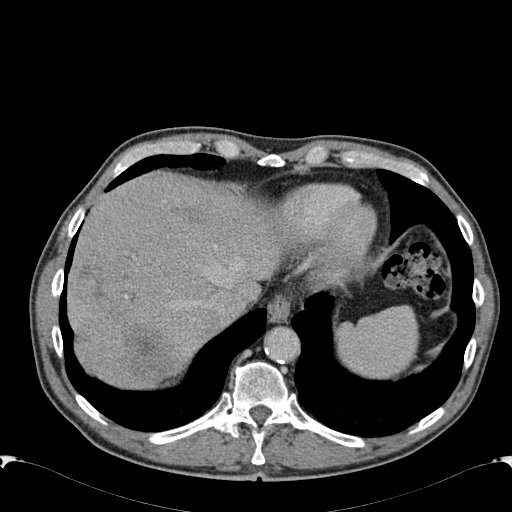 CT, 512x512 px
3 liver lesion regions are bounded by rect(124, 327, 175, 379); rect(83, 262, 107, 309); rect(187, 206, 203, 220). The liver is bounded by rect(67, 172, 282, 387).